FLAIR MR image.
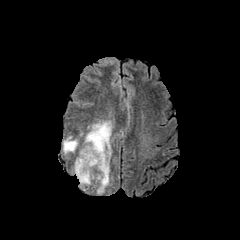
T1-weighted magnetic resonance.
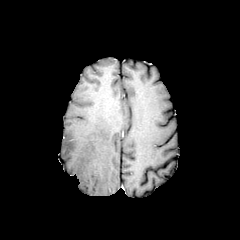
Post-contrast T1-weighted MRI.
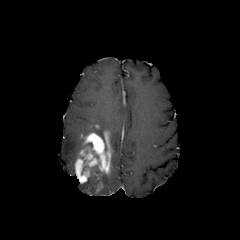
T2-weighted MR image.
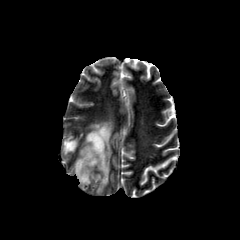
Head
Edema — region(85, 169, 94, 187); region(96, 171, 109, 194); region(87, 121, 113, 142); region(62, 136, 78, 154).
Enhancing tumor — region(75, 131, 112, 183).